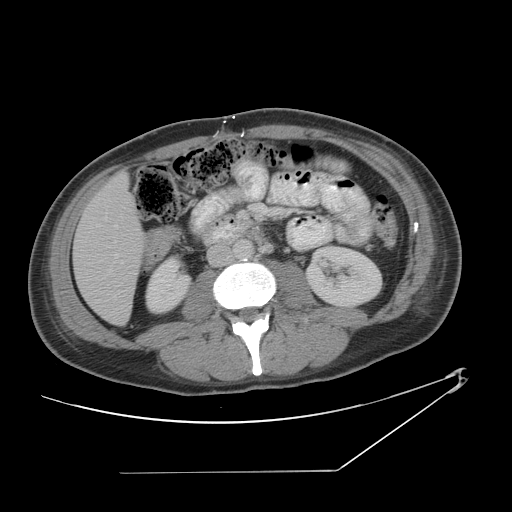
512x512 px; CT image
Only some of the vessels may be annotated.
• hepatic vessel: bbox(116, 254, 118, 257); bbox(115, 225, 117, 226); bbox(109, 268, 111, 271); bbox(122, 261, 123, 263); bbox(97, 225, 100, 226)